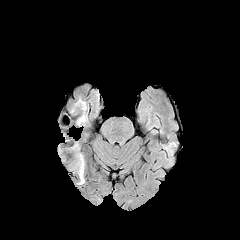
FLAIR MR image.
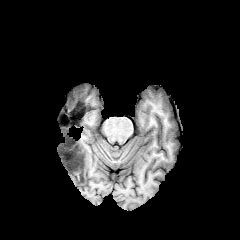
T1-weighted magnetic resonance.
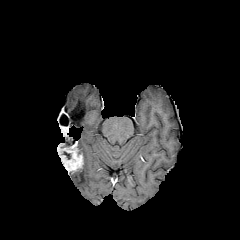
Post-contrast T1-weighted magnetic resonance.
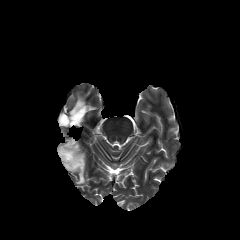
Same slice, T2-weighted magnetic resonance.
240x240 px. Brain.
The enhancing tumor is bounded by region(57, 141, 83, 171). 2 non-enhancing tumor core regions appear at region(64, 136, 75, 146); region(70, 101, 85, 114). 2 edema regions are bounded by region(68, 97, 88, 112); region(74, 158, 85, 184).